CT

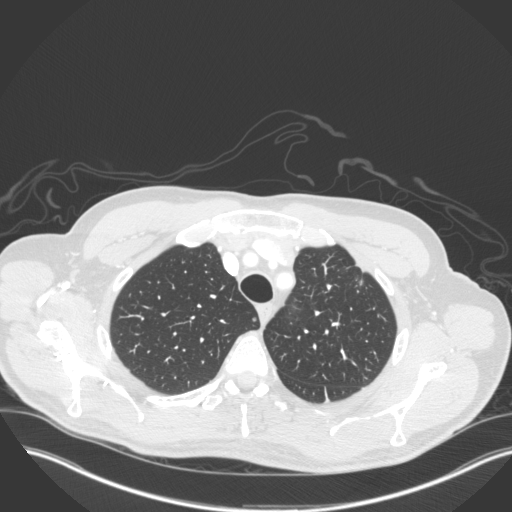 Lung tumor at x1=354 y1=276 x2=364 y2=287.